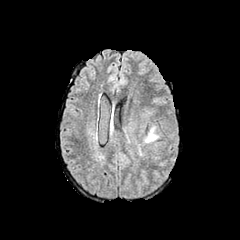
FLAIR MRI.
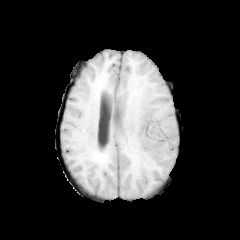
Same slice, T1-weighted MRI.
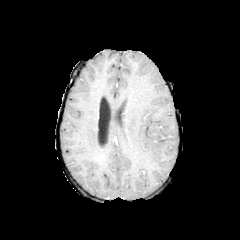
Post-contrast T1-weighted MR.
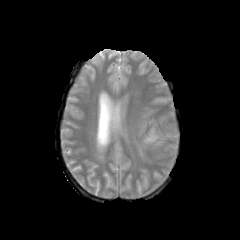
Same slice, T2-weighted MRI.
Brain, 240x240
edema:
  - x1=143, y1=126, x2=160, y2=143